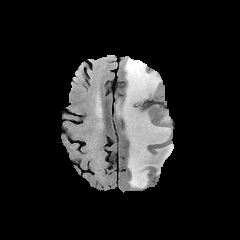
FLAIR MR image.
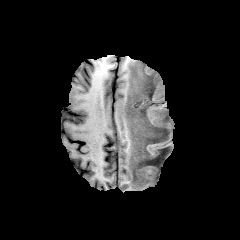
T1-weighted MRI.
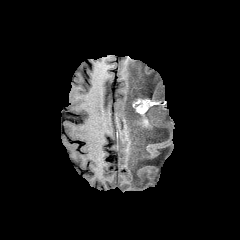
Post-contrast T1-weighted MRI of the same slice.
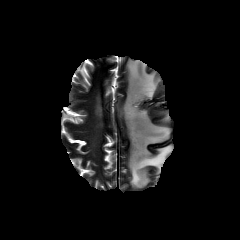
T2-weighted MR.
Head.
Edema — <bbox>120, 59, 171, 187</bbox>.
Non-enhancing tumor core — <bbox>132, 92, 151, 104</bbox>, <bbox>133, 108, 160, 140</bbox>.
Enhancing tumor — <bbox>132, 99, 148, 126</bbox>.